FLAIR MR image.
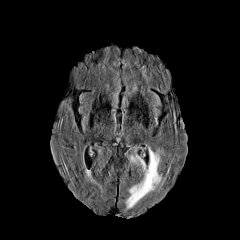
T1-weighted magnetic resonance.
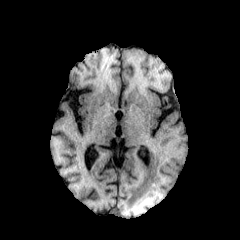
Post-contrast T1-weighted MRI.
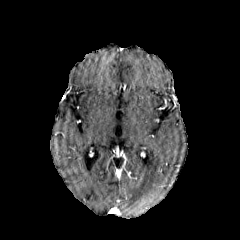
T2-weighted MR image.
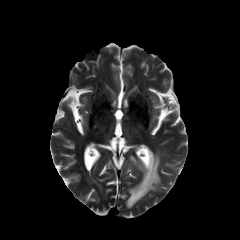
Head
The edema lies within 126, 151, 160, 211.